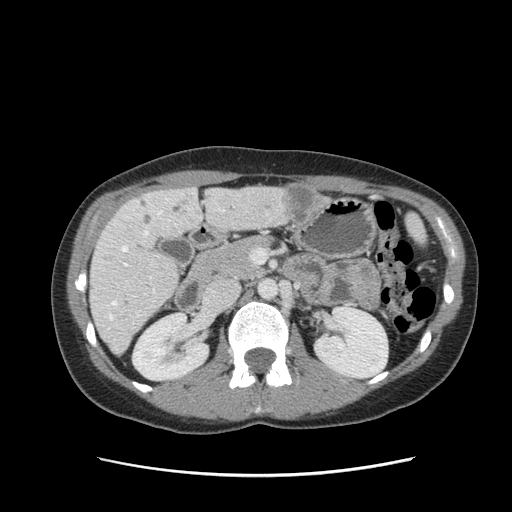 CT image
Pancreas — bbox(193, 236, 272, 282).